FLAIR MR image.
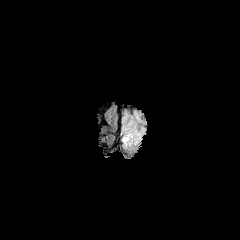
T1-weighted magnetic resonance.
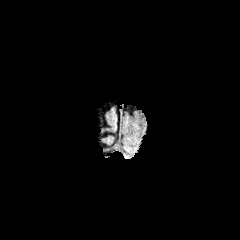
Post-contrast T1-weighted magnetic resonance.
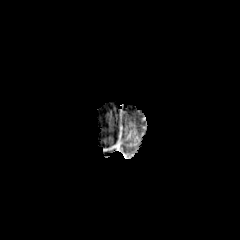
T2-weighted MR image.
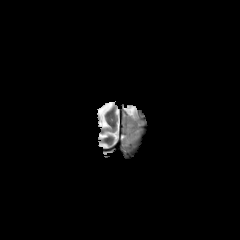
The edema is at (left=122, top=110, right=145, bottom=135). The enhancing tumor is at (left=124, top=122, right=140, bottom=147).